CT slice | Slice 569 of 685 | Abdomen
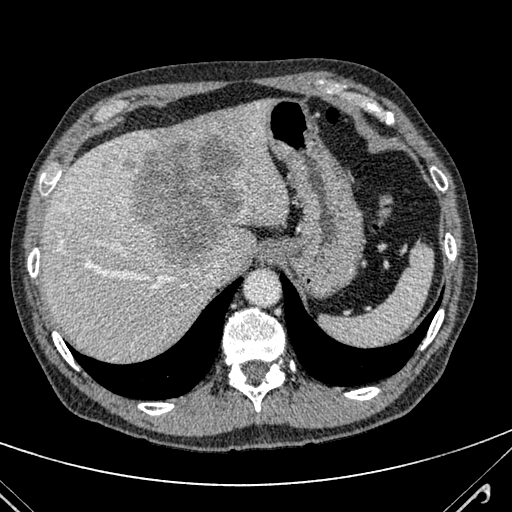 liver:
  - bbox=[43, 98, 289, 360]
liver_lesion:
  - bbox=[127, 160, 135, 169]
  - bbox=[133, 135, 243, 266]
  - bbox=[101, 166, 107, 178]